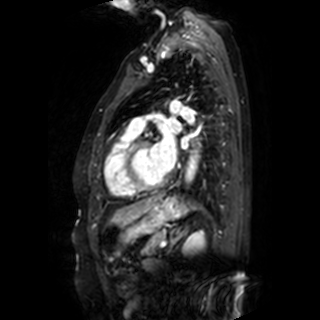 Heart, MR image
Segmented structures:
* left atrium: bbox(154, 131, 176, 169); bbox(181, 137, 186, 148); bbox(172, 121, 181, 129)